Field of view 496x496 mm | CT scan slice 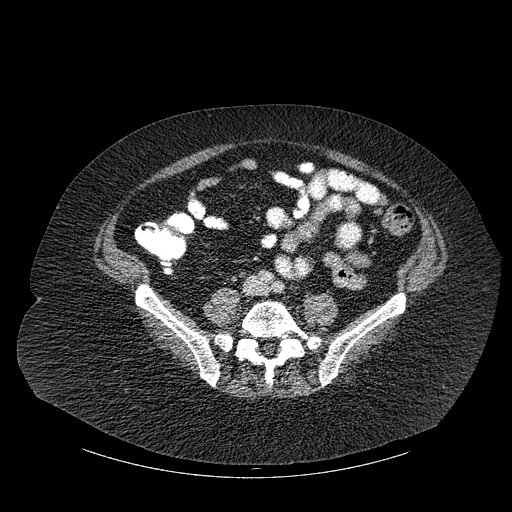
<segmentation>
  <bone>box=[135, 284, 219, 386]; box=[215, 334, 232, 351]; box=[319, 293, 405, 385]; box=[236, 302, 320, 384]</bone>
</segmentation>